Abdomen | 512x512 px | CT image | Slice 571/836 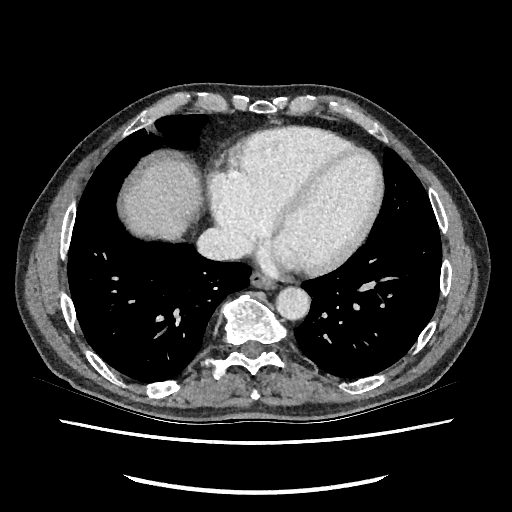 <segmentation>
  <liver>[123,160,198,239]</liver>
</segmentation>